CT scan slice

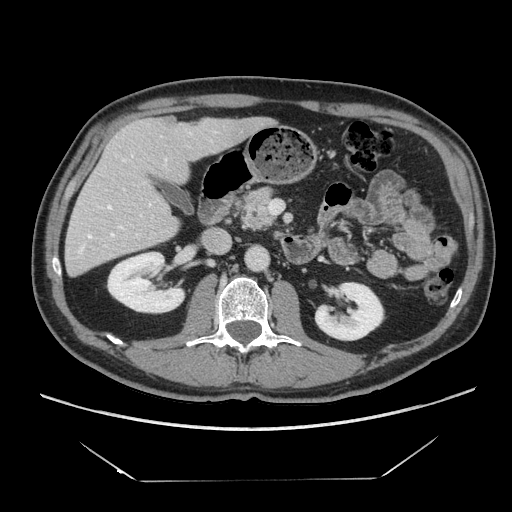 The pancreas is at <bbox>244, 189, 272, 228</bbox>.